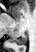

Medial temporal lobe | MR | 36x52
The posterior hippocampus is at 15 31 28 44.